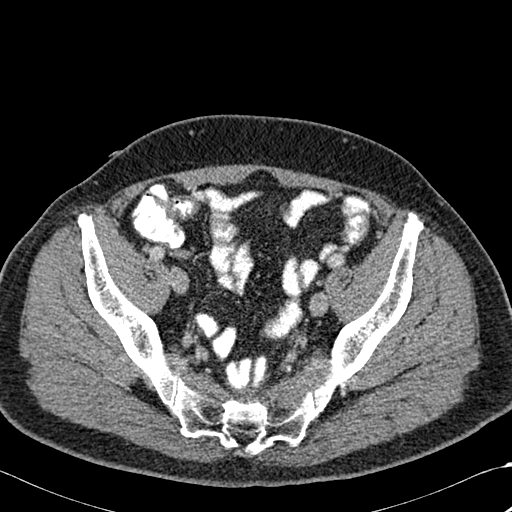 512x512 | CT
The bone lies within (left=78, top=214, right=422, bottom=453).